Field of view 240 mm wide, 1.00 mm slice spacing; Slice 82 of 155; 240x240; Head
FLAIR MR image.
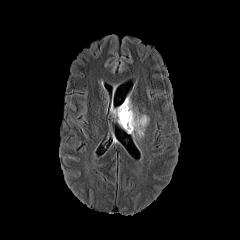
T1-weighted MR image.
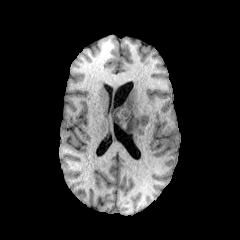
Post-contrast T1-weighted MRI.
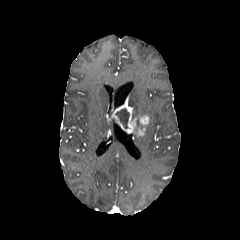
T2-weighted magnetic resonance.
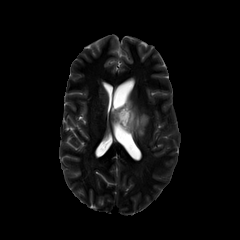
2 non-enhancing tumor core regions are bounded by 115, 108, 129, 128; 131, 107, 144, 120. The enhancing tumor lies within 111, 101, 149, 135.